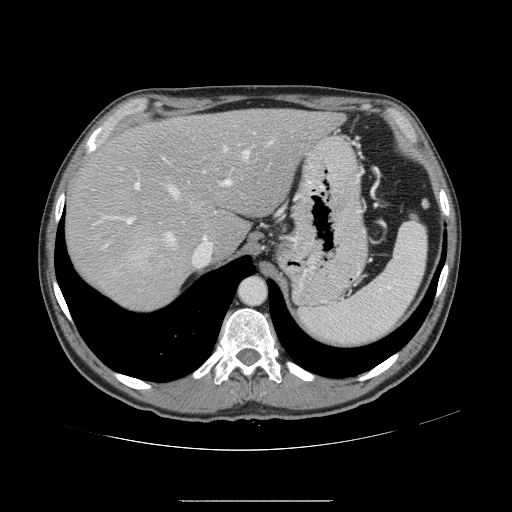

CT image
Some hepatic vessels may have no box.
<segmentation>
  <liver_tumor>bbox(144, 256, 157, 265)</liver_tumor>
  <hepatic_vessel>bbox(242, 150, 249, 158); bbox(224, 146, 226, 150); bbox(121, 218, 133, 223); bbox(268, 140, 272, 144); bbox(163, 158, 167, 161); bbox(221, 180, 230, 185); bbox(165, 232, 174, 245); bbox(105, 216, 120, 218); bbox(102, 244, 107, 248); bbox(199, 235, 211, 248); bbox(167, 185, 178, 197); bbox(134, 183, 139, 188)</hepatic_vessel>
</segmentation>